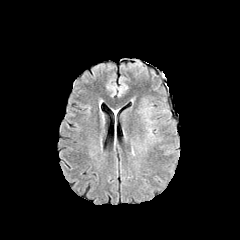
FLAIR MR.
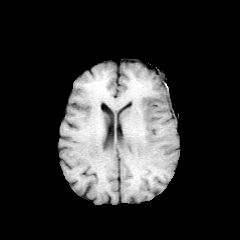
Same slice, T1-weighted MRI.
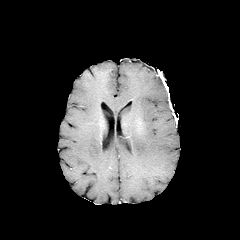
Same slice, post-contrast T1-weighted MR image.
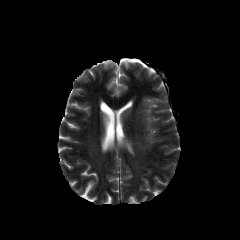
T2-weighted MR image.
Image size 240x240
The edema appears at x1=143 y1=106 x2=155 y2=143.